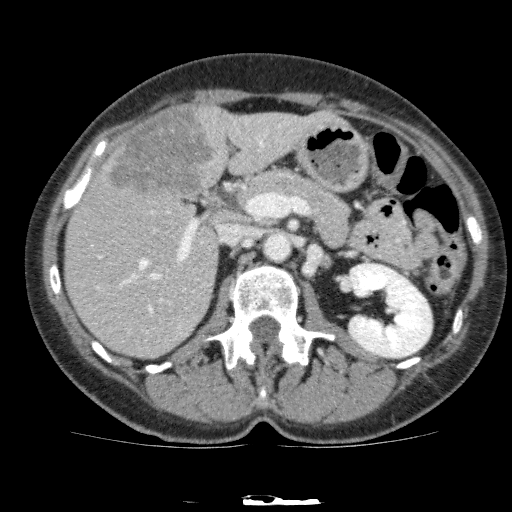

512x512, Liver, Computed tomography
<segmentation>
  <focal_liver_lesion>bbox=[104, 106, 214, 199]</focal_liver_lesion>
  <kidney>bbox=[349, 264, 431, 357]</kidney>
  <liver>bbox=[64, 106, 347, 358]</liver>
</segmentation>